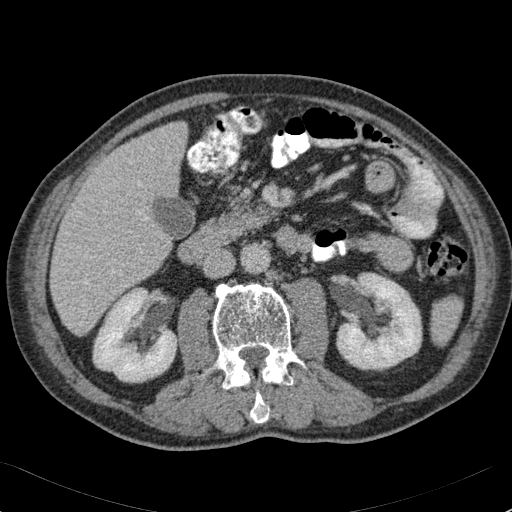

Abdomen; Computed tomography
<segmentation>
  <kidney>x1=337 y1=273 x2=421 y2=368, x1=94 y1=288 x2=176 y2=381</kidney>
  <liver>x1=51 y1=122 x2=187 y2=333</liver>
</segmentation>